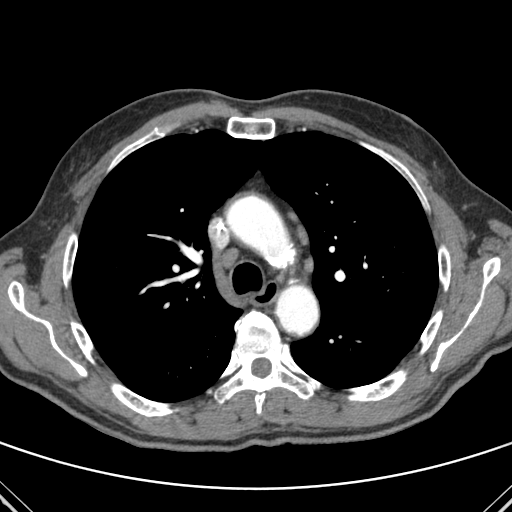

CT
bone:
  - bbox(348, 370, 406, 401)
  - bbox(109, 134, 150, 169)
  - bbox(8, 281, 87, 376)
  - bbox(362, 143, 421, 192)
  - bbox(71, 321, 93, 363)
  - bbox(111, 383, 177, 416)
  - bbox(63, 233, 77, 286)
  - bbox(227, 116, 274, 139)
  - bbox(215, 311, 320, 413)
  - bbox(438, 245, 450, 290)
  - bbox(420, 310, 442, 353)
  - bbox(464, 257, 500, 327)
  - bbox(431, 331, 461, 371)
lung:
  - bbox(72, 129, 438, 402)